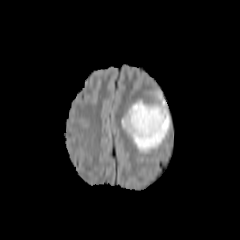
FLAIR MR.
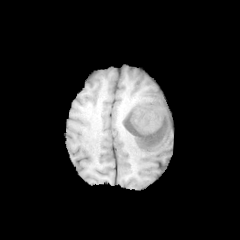
Same slice, T1-weighted magnetic resonance.
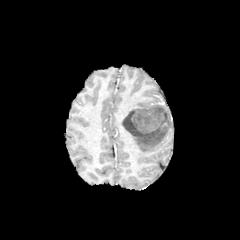
Post-contrast T1-weighted magnetic resonance of the same slice.
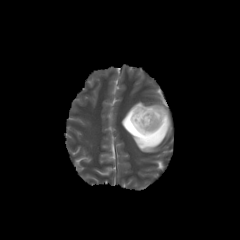
T2-weighted MRI.
edema: x1=121, y1=98, x2=172, y2=152 | non-enhancing tumor core: x1=123, y1=103, x2=168, y2=137